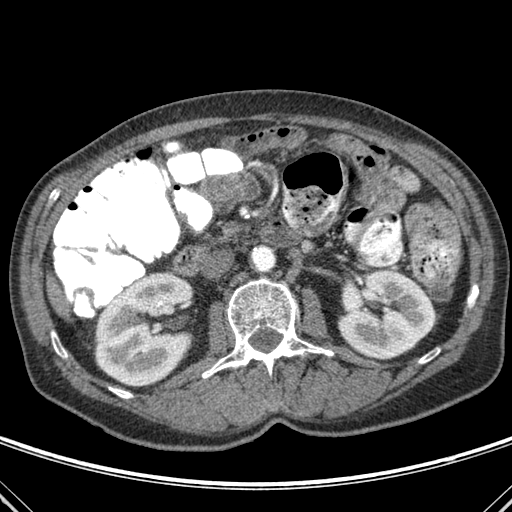 CT slice; Image size 512x512
2 kidney regions appear at bbox(96, 274, 191, 385); bbox(339, 271, 434, 358). 6 bone regions are bounded by bbox(51, 331, 67, 357); bbox(241, 209, 249, 217); bbox(202, 278, 333, 378); bbox(108, 386, 132, 398); bbox(418, 348, 439, 363); bbox(467, 285, 478, 307). The liver appears at bbox(47, 273, 65, 304).